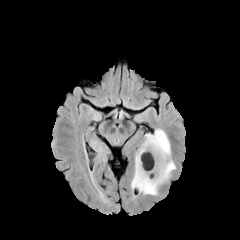
FLAIR MR image.
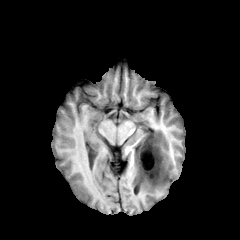
T1-weighted MR of the same slice.
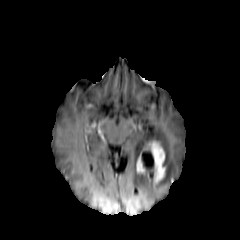
Same slice, post-contrast T1-weighted MR image.
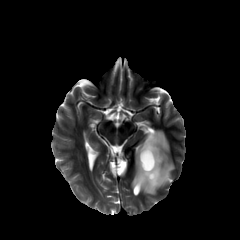
T2-weighted magnetic resonance.
Brain. Image size 240x240.
Edema at box=[131, 129, 175, 195].
Enhancing tumor at box=[136, 155, 144, 173]; box=[149, 141, 165, 185].
Non-enhancing tumor core at box=[143, 161, 154, 176]; box=[140, 144, 153, 159].